Liver, CT slice, Slice 368/751

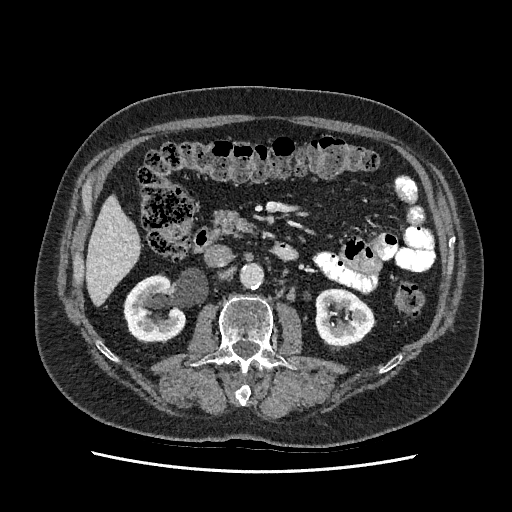 Segmented structures:
• kidney: [316, 289, 373, 345], [124, 276, 184, 340]
• liver: [86, 196, 140, 304]